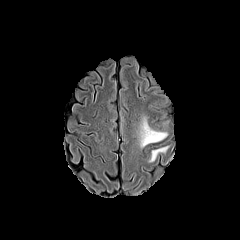
FLAIR MRI.
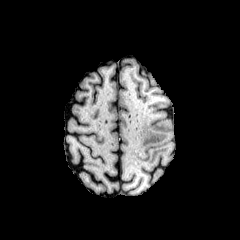
T1-weighted MRI.
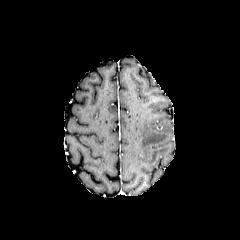
Post-contrast T1-weighted MRI.
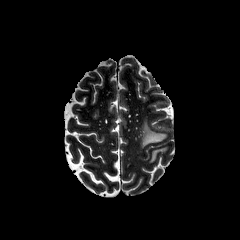
T2-weighted MRI of the same slice.
Head
2 edema regions are bounded by [140,121,166,147], [149,147,168,162].